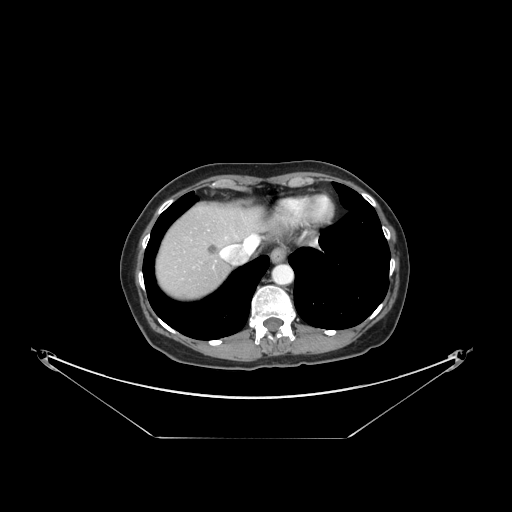
CT slice; 512x512 px; Liver
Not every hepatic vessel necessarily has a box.
The liver tumor appears at 207 244 217 255.